Image size 240x240
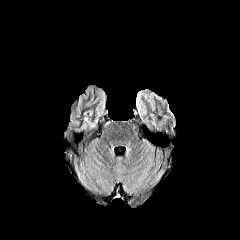
FLAIR magnetic resonance.
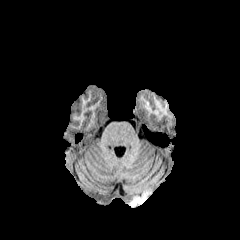
T1-weighted MRI of the same slice.
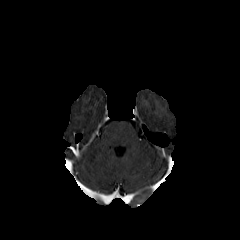
Same slice, post-contrast T1-weighted MR image.
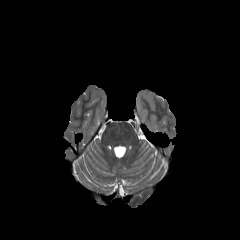
T2-weighted MR image.
<segmentation>
  <edema>l=138, t=90, r=149, b=126</edema>
</segmentation>